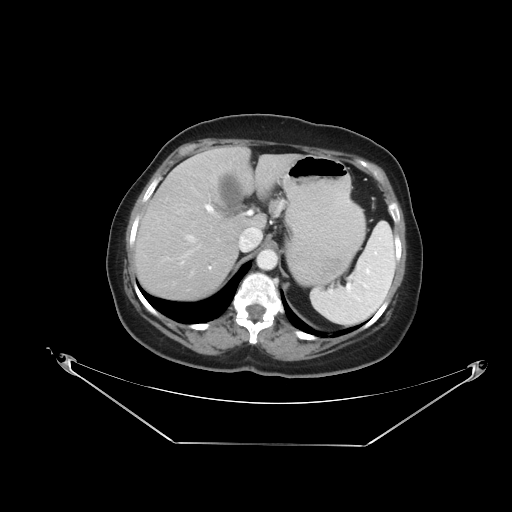
Liver | CT image
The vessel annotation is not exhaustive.
Hepatic vessel: bounding box bbox=[239, 222, 259, 249]; bbox=[208, 266, 210, 268]; bbox=[204, 204, 214, 213]; bbox=[185, 235, 195, 241]; bbox=[183, 250, 193, 257]; bbox=[197, 245, 199, 249]; bbox=[180, 261, 183, 264].